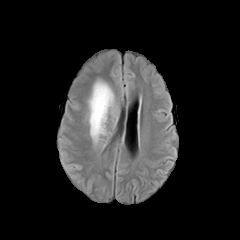
FLAIR MR.
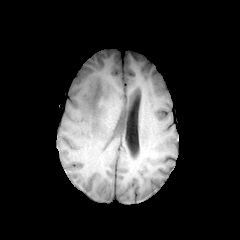
T1-weighted MR of the same slice.
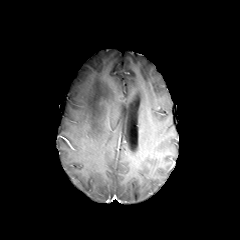
Post-contrast T1-weighted MR image.
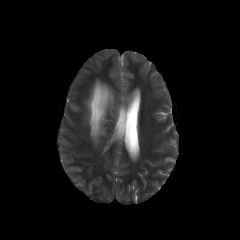
Same slice, T2-weighted MR.
Brain; 240x240 px
The edema is located at (x1=87, y1=80, x2=113, y2=141).